CT scan slice, Slice 279 of 391, Image width 338 mm
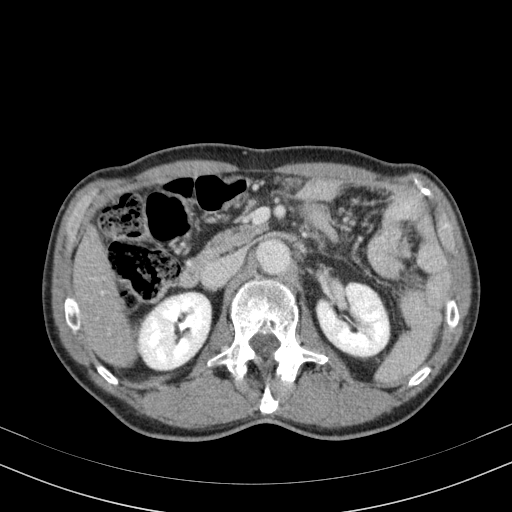
Segmented structures:
• kidney: (x1=139, y1=293, x2=210, y2=369), (x1=318, y1=284, x2=388, y2=355)
• liver: (x1=73, y1=224, x2=134, y2=367)